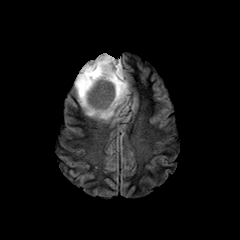
FLAIR MR.
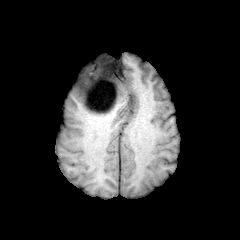
T1-weighted MR of the same slice.
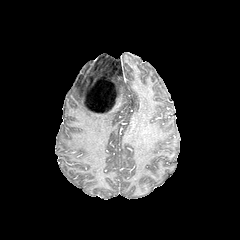
Post-contrast T1-weighted MR.
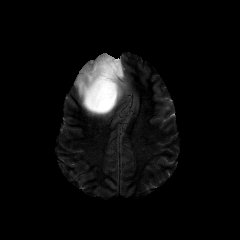
T2-weighted MRI.
Head
Edema: bounding box [120,70,129,105], [74,54,116,120].
Non-enhancing tumor core: bounding box [82,57,126,112].